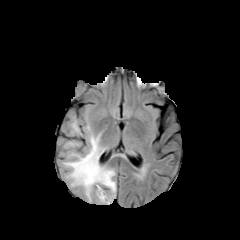
FLAIR MR.
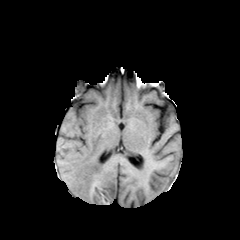
T1-weighted MR image of the same slice.
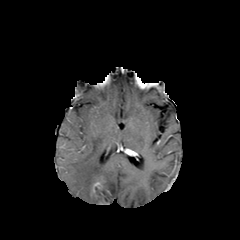
Post-contrast T1-weighted MRI.
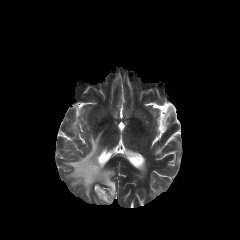
T2-weighted magnetic resonance of the same slice.
Head
Edema: bounding box [62,118,116,203].